Field of view 240x240 mm, 240x240 px
FLAIR MR image.
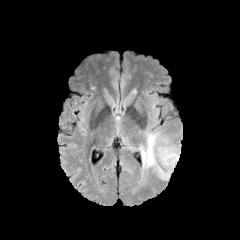
T1-weighted MRI.
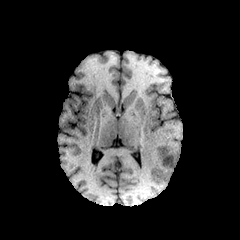
Post-contrast T1-weighted MR.
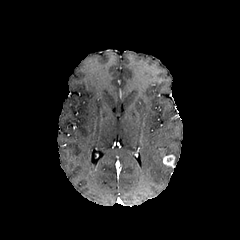
T2-weighted MR image.
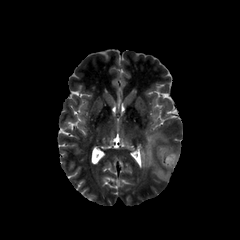
The enhancing tumor is at (159, 148, 174, 168). 2 edema regions are located at (157, 167, 171, 180), (140, 133, 157, 172).